FLAIR MRI.
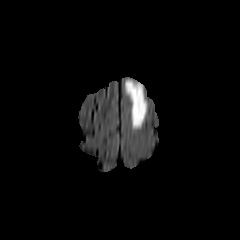
T1-weighted MR.
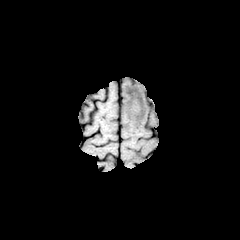
Post-contrast T1-weighted MR image.
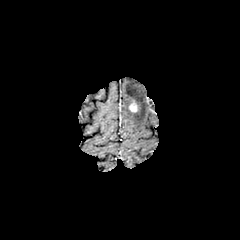
T2-weighted MR image.
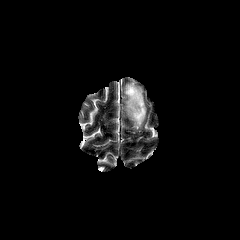
The enhancing tumor is bounded by [129, 102, 136, 111]. The edema appears at [123, 80, 147, 130].